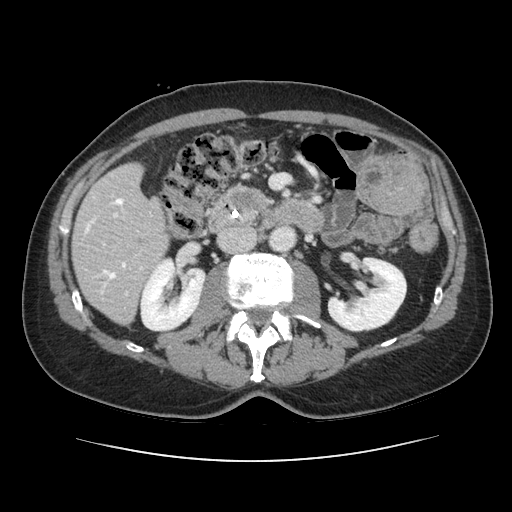

CT image

Pancreatic tumor: (x1=230, y1=191, x2=259, y2=209).
Pancreas: (x1=228, y1=188, x2=265, y2=223).